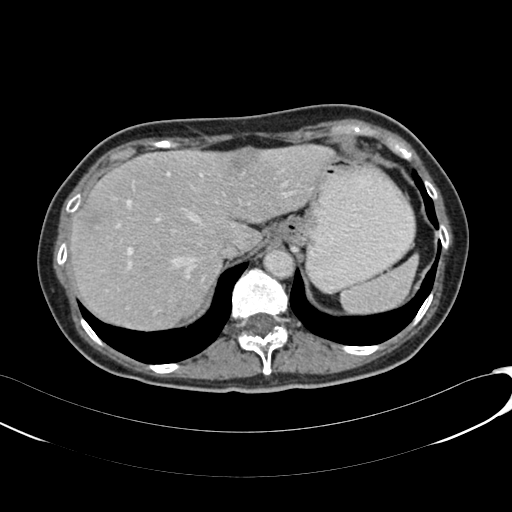

CT slice
2 focal liver lesion regions are located at {"x1": 230, "y1": 149, "x2": 260, "y2": 173}, {"x1": 82, "y1": 210, "x2": 105, "y2": 228}. The liver is bounded by {"x1": 70, "y1": 145, "x2": 330, "y2": 328}.